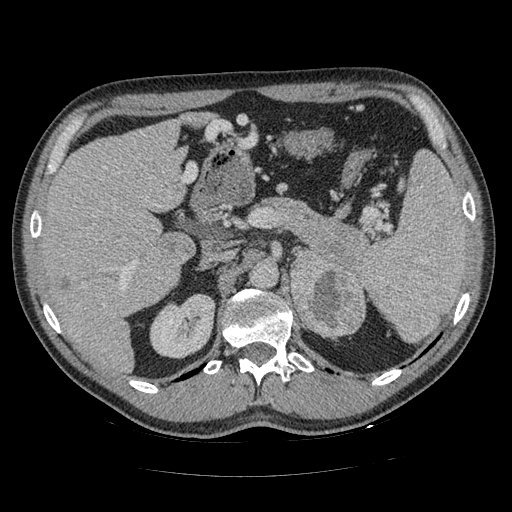 CT scan slice.
Pancreas — [264,198,367,289].
Pancreatic tumor — [292,250,365,336].